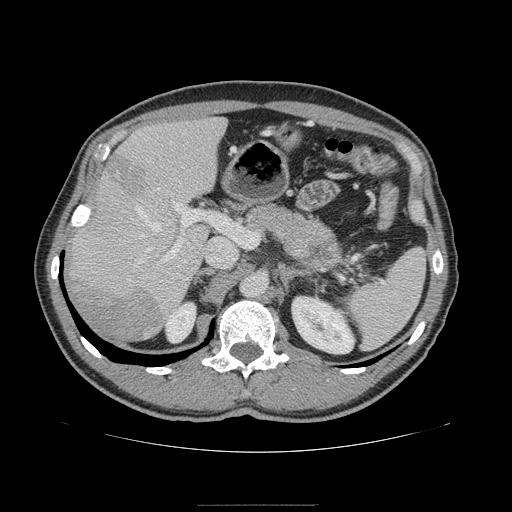
CT
The pancreas is bounded by bbox(246, 204, 347, 271). The pancreatic tumor is bounded by bbox(308, 241, 330, 262).